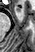

MRI slice.

The anterior hippocampus lies within bbox(16, 7, 20, 11).